Slice index 120; Brain
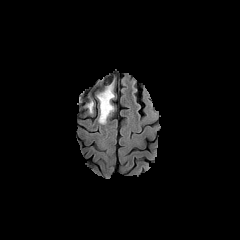
FLAIR MR.
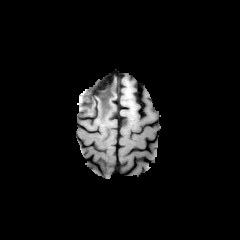
T1-weighted MRI.
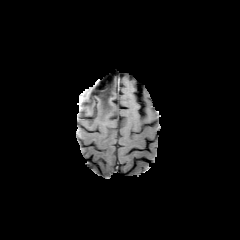
Same slice, post-contrast T1-weighted MR.
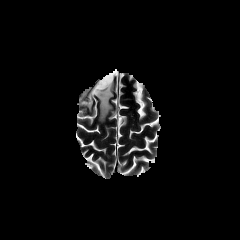
Same slice, T2-weighted magnetic resonance.
<segmentation>
  <edema>x1=84 y1=82 x2=114 y2=124</edema>
</segmentation>